Slice index 16, CT slice
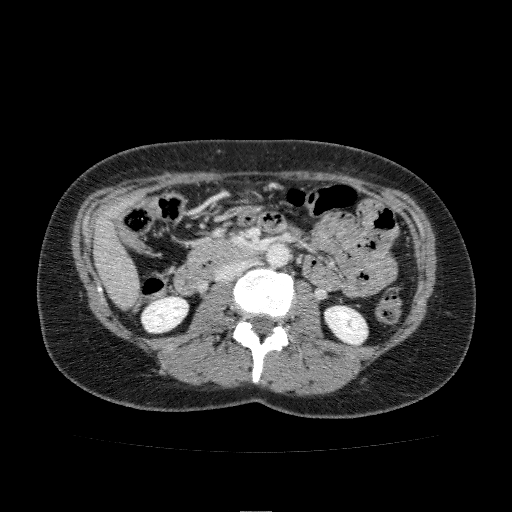
Annotated regions:
• kidney: [325, 306, 367, 344], [142, 297, 187, 332]
• liver: [93, 197, 138, 306]